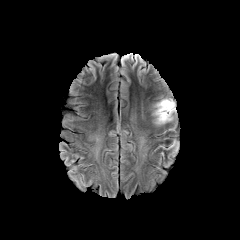
FLAIR MRI.
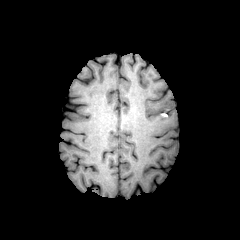
Same slice, T1-weighted MR.
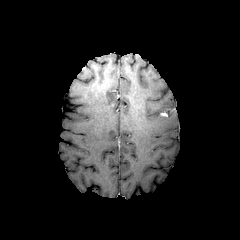
Same slice, post-contrast T1-weighted MR.
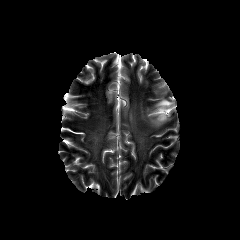
Same slice, T2-weighted MRI.
Brain
Findings:
* edema: [151, 97, 175, 126]